FLAIR MR.
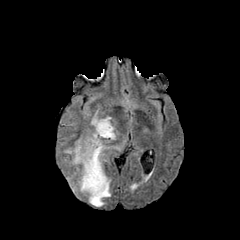
T1-weighted MR.
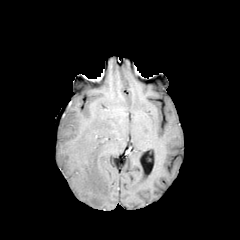
Post-contrast T1-weighted MR.
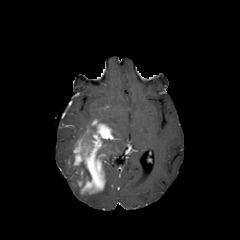
T2-weighted MR image.
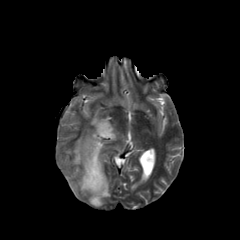
Brain
<segmentation>
  <edema>box(91, 109, 117, 137); box(66, 172, 80, 196); box(104, 140, 126, 150); box(63, 145, 74, 166); box(83, 173, 111, 206)</edema>
  <enhancing_tumor>box(73, 119, 117, 193)</enhancing_tumor>
  <non-enhancing_tumor_core>box(75, 161, 91, 188)</non-enhancing_tumor_core>
</segmentation>